Image size 512x512. CT slice. Abdomen. Slice 66/121. 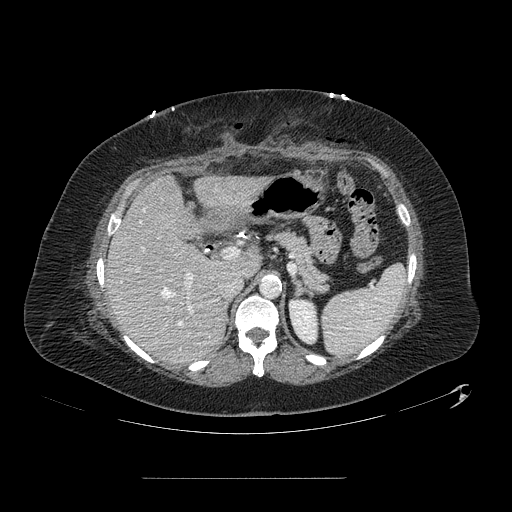

Pancreas at 270 231 329 293.